Computed tomography

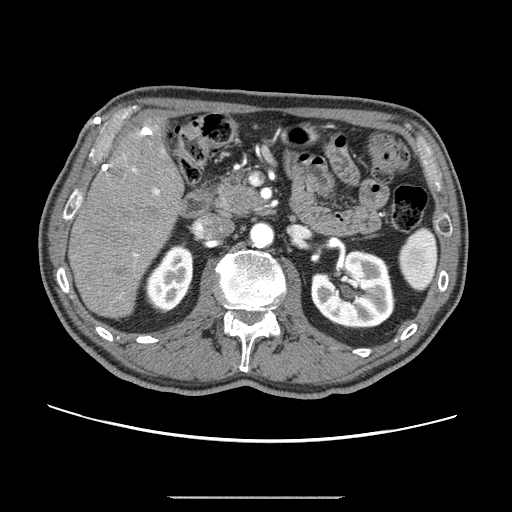
Pancreatic tumor: 226, 185, 260, 212.
Pancreas: 216, 170, 261, 215.